Slice 156/536. CT slice.

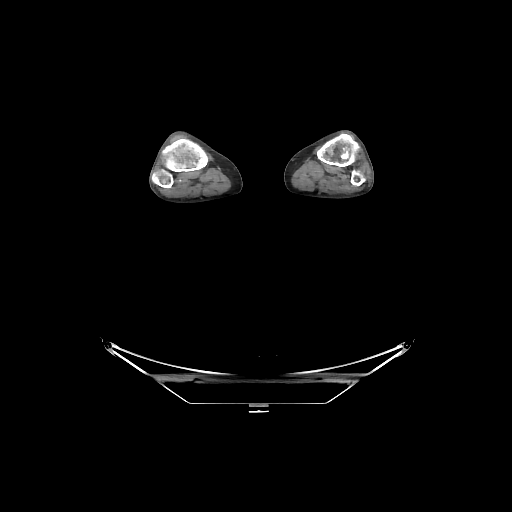
bone:
  - l=162, t=139, r=207, b=171
  - l=152, t=170, r=173, b=187
  - l=317, t=134, r=359, b=166
  - l=351, t=170, r=365, b=185